Liver. CT scan slice. Field of view 400 mm wide, 0.80 mm slice spacing.

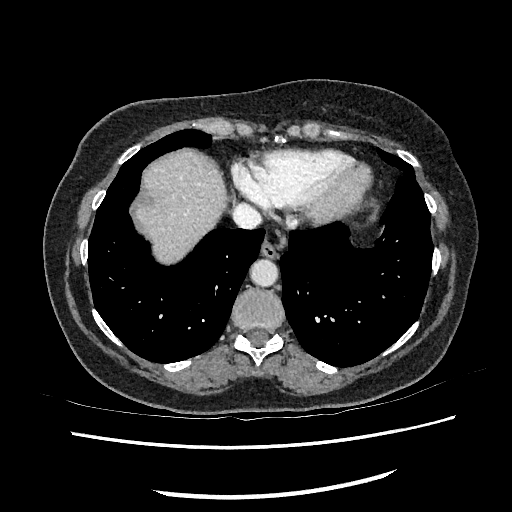
liver: region(140, 150, 225, 261)